MRI slice, Slice index 10, Medial temporal lobe, Field of view 33 mm wide, 1.00 mm slice spacing, 33x50 px
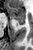 posterior_hippocampus:
  - rect(19, 21, 25, 24)
anterior_hippocampus:
  - rect(8, 6, 25, 21)